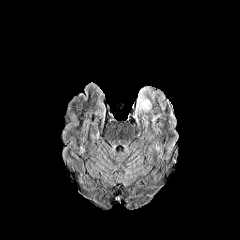
FLAIR magnetic resonance.
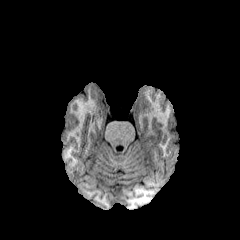
T1-weighted MR.
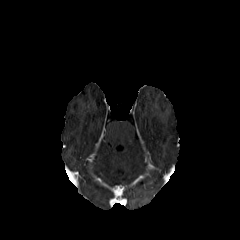
Same slice, post-contrast T1-weighted MRI.
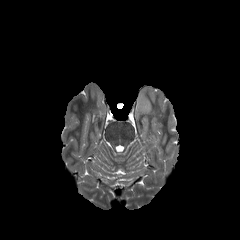
T2-weighted MR.
Findings:
• edema: <box>135,86,152,121</box>, <box>142,116,147,131</box>